Field of view 35x53 mm, 35x53 px, MR image

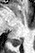
Segmented structures:
• posterior hippocampus: 12:38:22:45